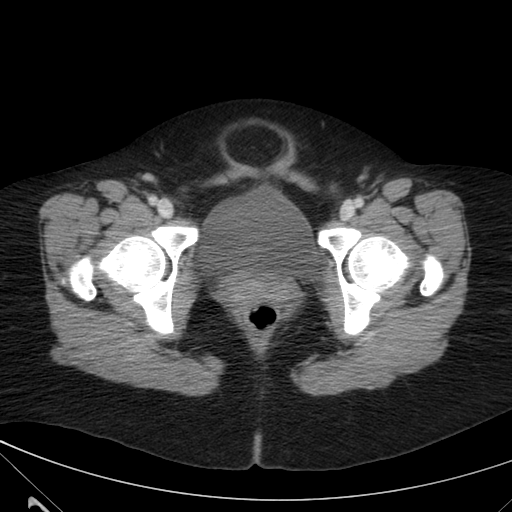

Pelvis; CT scan slice
Urinary bladder = <box>195,192,310,274</box>.